Computed tomography. 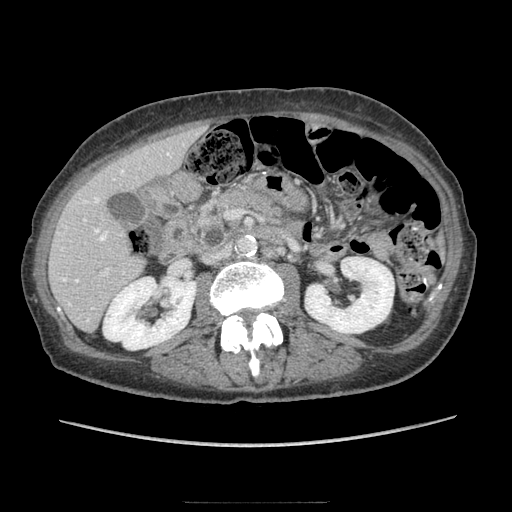 The pancreas appears at 193,184,293,252.